240x240
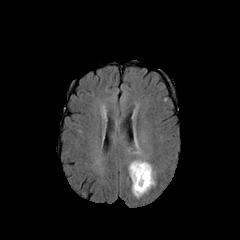
FLAIR MRI.
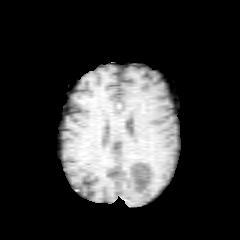
T1-weighted MR.
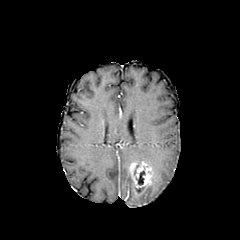
Post-contrast T1-weighted magnetic resonance.
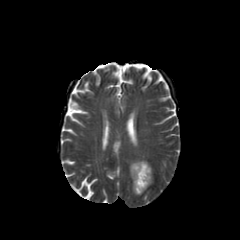
T2-weighted MR image.
Annotated regions:
• non-enhancing tumor core: 138:171:144:184
• enhancing tumor: 130:162:151:188
• edema: 134:133:141:153, 129:160:154:197